CT; Abdomen
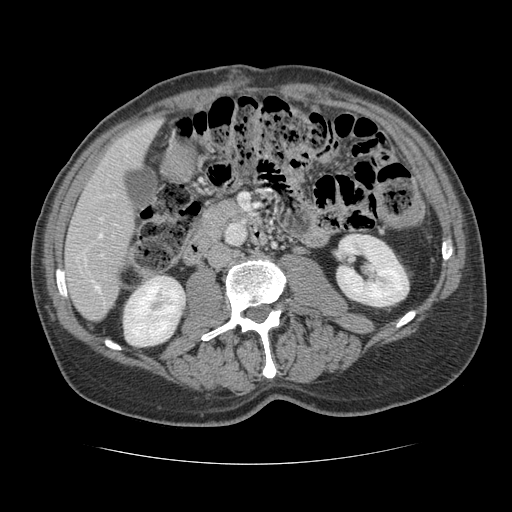 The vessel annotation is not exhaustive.
<segmentation>
  <hepatic_vessel>(x1=99, y1=234, x2=101, y2=236), (x1=113, y1=193, x2=114, y2=195), (x1=100, y1=254, x2=103, y2=255), (x1=85, y1=261, x2=86, y2=265), (x1=91, y1=280, x2=100, y2=292), (x1=100, y1=218, x2=102, y2=219), (x1=76, y1=257, x2=77, y2=260)</hepatic_vessel>
</segmentation>